FLAIR MR image.
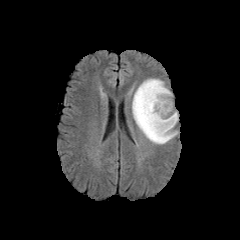
T1-weighted MR.
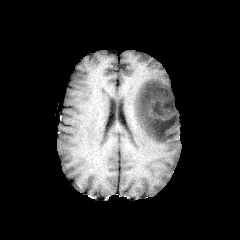
Post-contrast T1-weighted magnetic resonance.
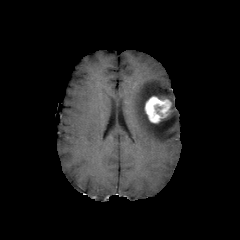
T2-weighted magnetic resonance.
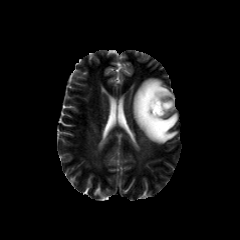
Head.
• enhancing tumor: box=[144, 96, 174, 123]
• edema: box=[132, 78, 178, 144]